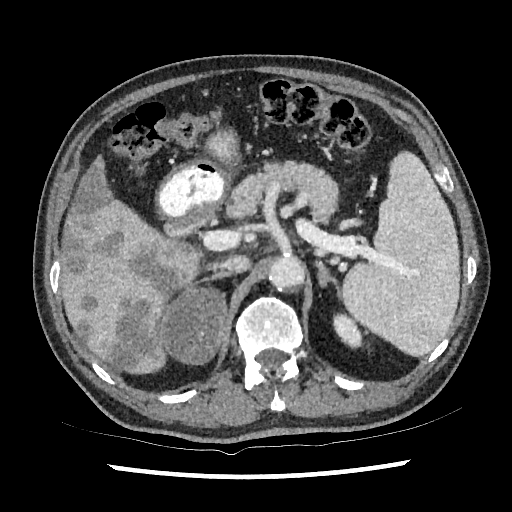 Computed tomography

kidney: left=334, top=315, right=360, bottom=346 | liver: left=60, top=171, right=200, bottom=372 | focal liver lesion: left=75, top=320, right=93, bottom=344; left=105, top=296, right=161, bottom=369; left=172, top=242, right=191, bottom=253; left=63, top=158, right=125, bottom=276; left=128, top=241, right=185, bottom=295; left=80, top=295, right=99, bottom=312